Slice index 116, 240x240
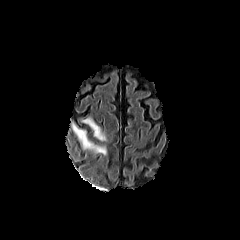
FLAIR MRI.
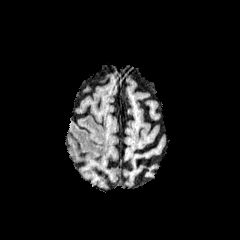
T1-weighted magnetic resonance.
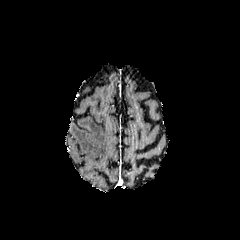
Post-contrast T1-weighted MR image.
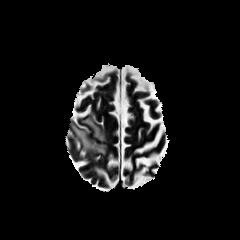
T2-weighted MRI.
2 edema regions are bounded by <bbox>71, 121, 106, 154</bbox>, <bbox>81, 117, 106, 141</bbox>.